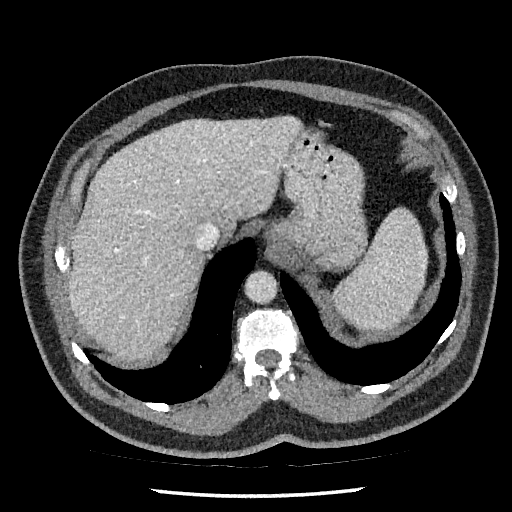 512x512 px, CT scan slice

<segmentation>
  <liver>[69, 117, 299, 359]</liver>
</segmentation>